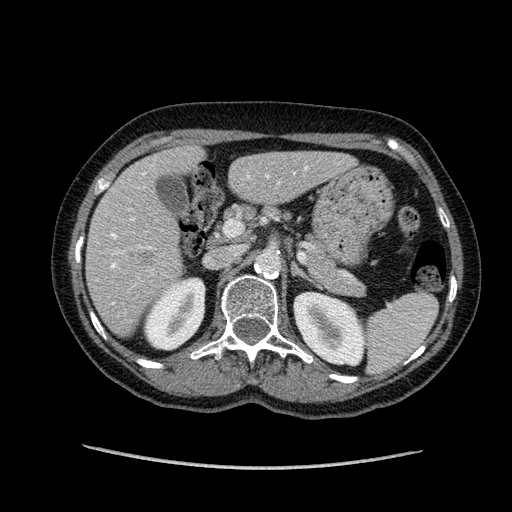

CT slice. Liver.

{
  "liver": [
    "(86,151,193,326)",
    "(230,151,344,200)"
  ],
  "liver_lesion": [
    "(139,251,155,262)"
  ],
  "kidney": [
    "(146,279,204,348)",
    "(294,293,363,364)"
  ]
}